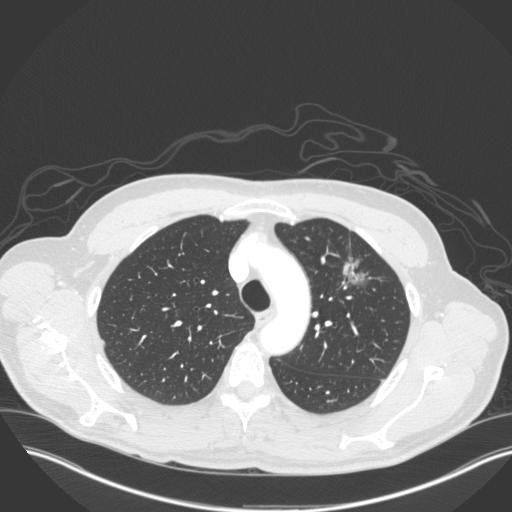
512x512, CT scan slice, Lung
Lung tumor: box(340, 254, 371, 289).